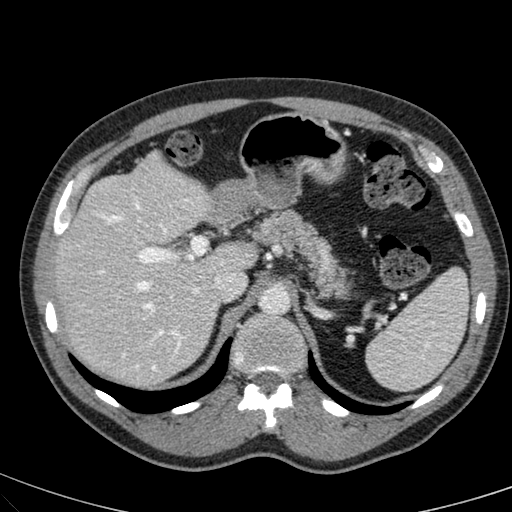
Liver; CT image
liver: rect(53, 155, 253, 385)